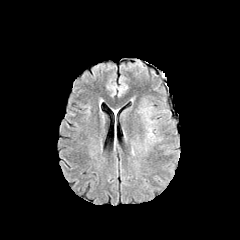
FLAIR MRI.
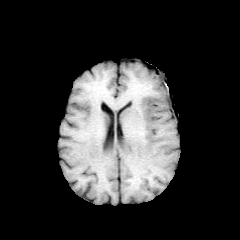
T1-weighted magnetic resonance.
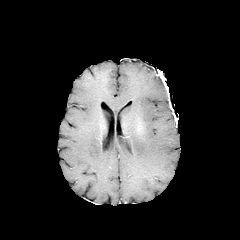
Post-contrast T1-weighted MRI.
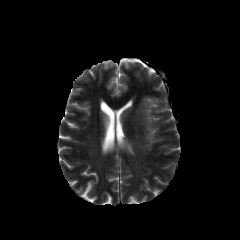
T2-weighted MR image of the same slice.
Head.
{
  "edema": [
    "x1=141 y1=107 x2=156 y2=142"
  ]
}